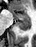

MRI. <segmentation>
  <anterior_hippocampus>(left=8, top=8, right=9, bottom=9), (left=10, top=10, right=30, bottom=20)</anterior_hippocampus>
  <posterior_hippocampus>(left=15, top=21, right=30, bottom=30)</posterior_hippocampus>
</segmentation>